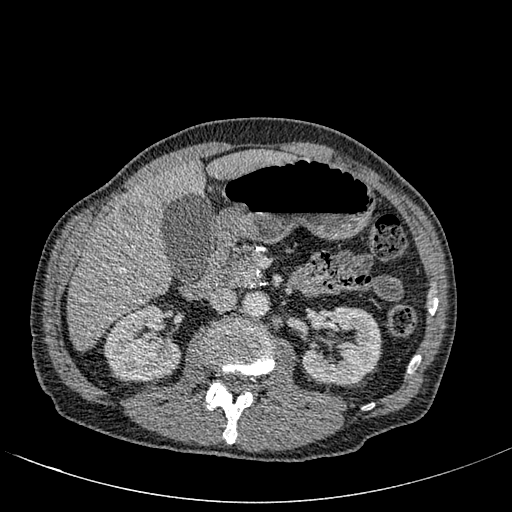 512x512 | Abdomen | CT scan slice

Kidney: bounding box <box>104,306,180,380</box>, <box>302,307,380,384</box>.
Liver: bounding box <box>68,162,204,350</box>, <box>207,150,290,178</box>.
Hepatic lesion: bounding box <box>119,201,145,229</box>.